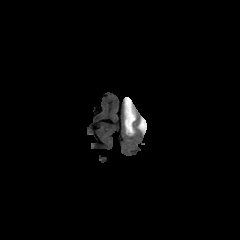
FLAIR MR.
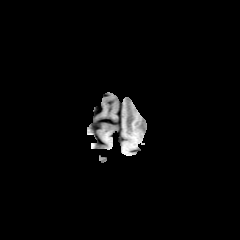
T1-weighted MR image of the same slice.
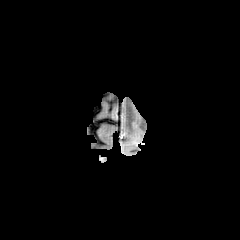
Post-contrast T1-weighted MR.
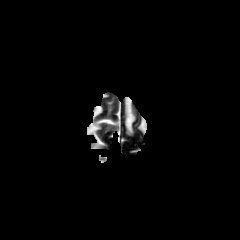
Same slice, T2-weighted MR.
Brain
edema:
  - 123, 97, 146, 136